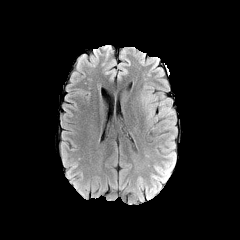
FLAIR magnetic resonance.
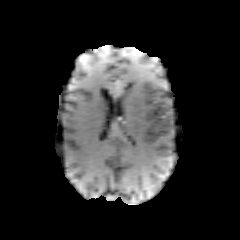
T1-weighted MR image of the same slice.
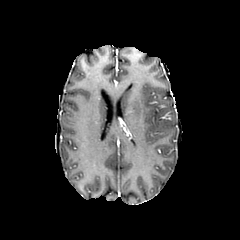
Post-contrast T1-weighted MRI.
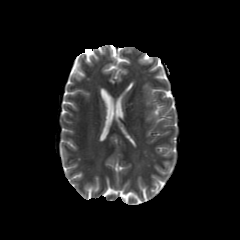
T2-weighted MRI.
Head
edema: region(155, 98, 177, 144); region(143, 92, 157, 104); region(148, 106, 154, 117)